240x240 | Brain
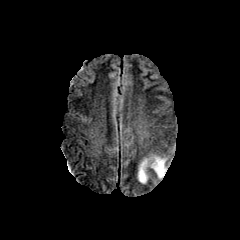
FLAIR magnetic resonance.
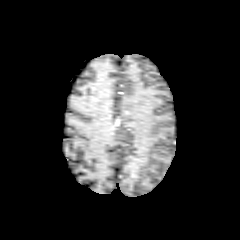
T1-weighted MR of the same slice.
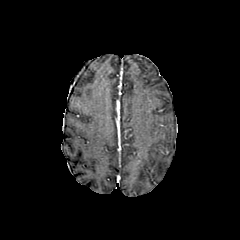
Same slice, post-contrast T1-weighted MRI.
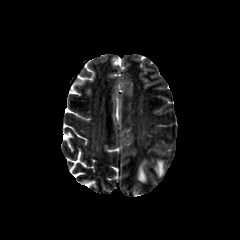
T2-weighted magnetic resonance.
<segmentation>
  <edema><box>138,161,146,182</box>, <box>154,159,164,176</box></edema>
</segmentation>